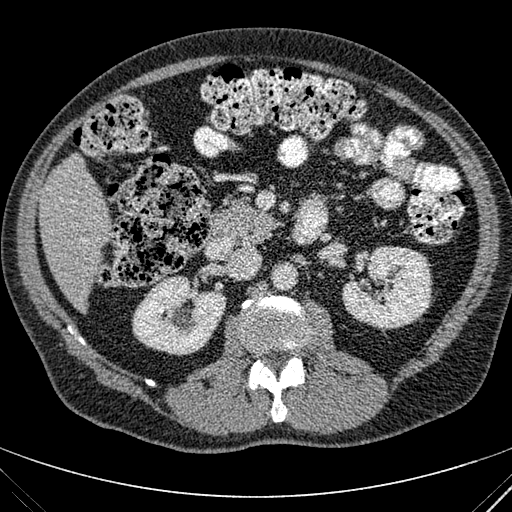
Abdomen. 512x512 px. Computed tomography.

kidney:
  - 342, 247, 431, 327
  - 215, 282, 223, 290
  - 133, 276, 225, 354
liver:
  - 39, 155, 110, 311